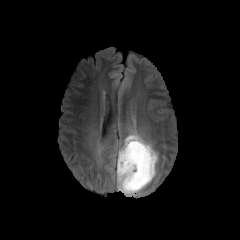
FLAIR MR.
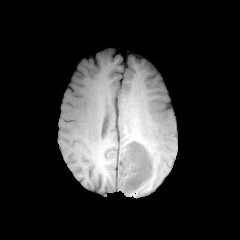
T1-weighted MR image.
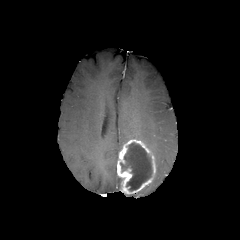
Post-contrast T1-weighted MR.
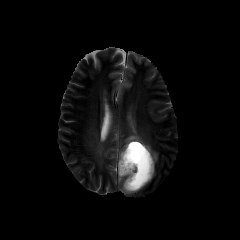
T2-weighted MR.
Image size 240x240; Head
enhancing_tumor:
  - region(117, 139, 155, 193)
non-enhancing_tumor_core:
  - region(121, 142, 151, 190)
edema:
  - region(115, 176, 120, 188)
  - region(115, 124, 158, 167)